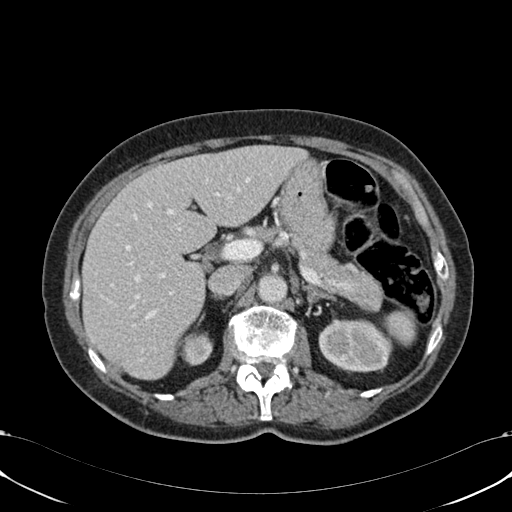
512x512. Computed tomography.
Segmented structures:
* kidney: 319,320,390,370; 185,329,211,364
* liver: 83,145,308,379